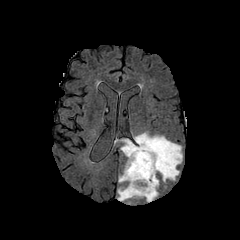
FLAIR MR image.
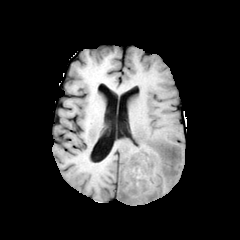
T1-weighted magnetic resonance of the same slice.
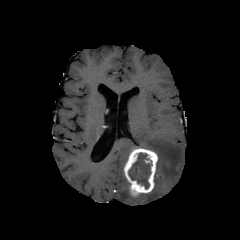
Post-contrast T1-weighted MR image of the same slice.
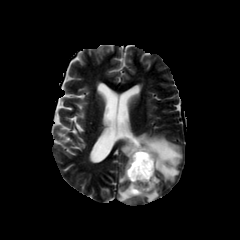
T2-weighted magnetic resonance.
240x240 px; Brain
Enhancing tumor = left=123, top=145, right=158, bottom=197.
Non-enhancing tumor core = left=129, top=153, right=149, bottom=179; left=137, top=178, right=147, bottom=187.
Edema = left=118, top=174, right=126, bottom=183; left=133, top=132, right=182, bottom=182; left=118, top=174, right=159, bottom=203; left=114, top=137, right=134, bottom=157.